Slice 27/60 | Abdomen | CT image
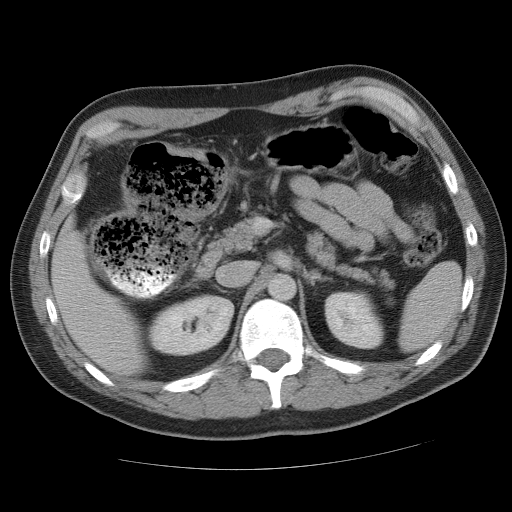

<segmentation>
  <spleen>{"x1": 401, "y1": 262, "x2": 461, "y2": 350}</spleen>
</segmentation>